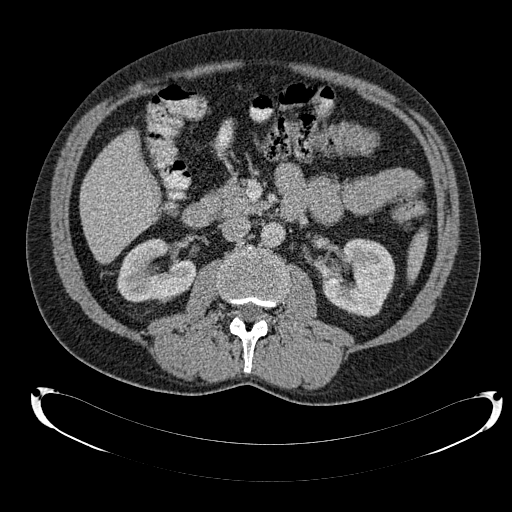
Image size 512x512. Computed tomography.

Liver: [80, 132, 158, 262].
Kidney: [118, 239, 195, 301], [316, 239, 394, 316].